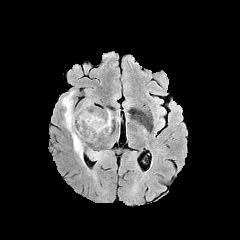
FLAIR magnetic resonance.
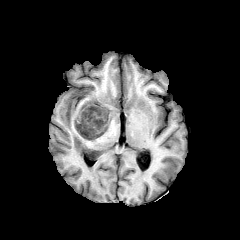
T1-weighted magnetic resonance.
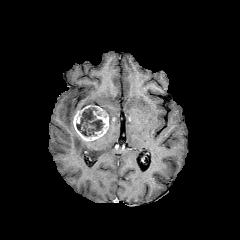
Post-contrast T1-weighted magnetic resonance.
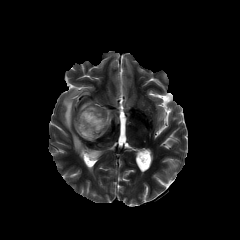
Same slice, T2-weighted MR.
Head
3 edema regions appear at <bbox>61, 90, 83, 159</bbox>, <bbox>87, 149, 102, 161</bbox>, <bbox>106, 109, 113, 126</bbox>. The non-enhancing tumor core is bounded by <bbox>76, 106, 105, 136</bbox>. The enhancing tumor is located at <bbox>73, 105, 109, 140</bbox>.